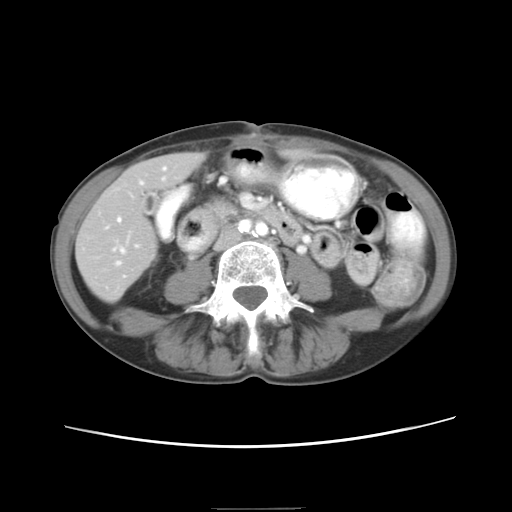

512x512 | CT scan slice

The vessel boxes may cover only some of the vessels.
Hepatic vessel: bounding box [120, 248, 123, 252], [162, 177, 164, 179], [135, 244, 137, 246], [139, 181, 142, 183], [117, 217, 120, 220], [116, 261, 119, 264].